Slice 22/32. Magnetic resonance.
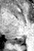

posterior hippocampus: [9,36,23,44]